Computed tomography.
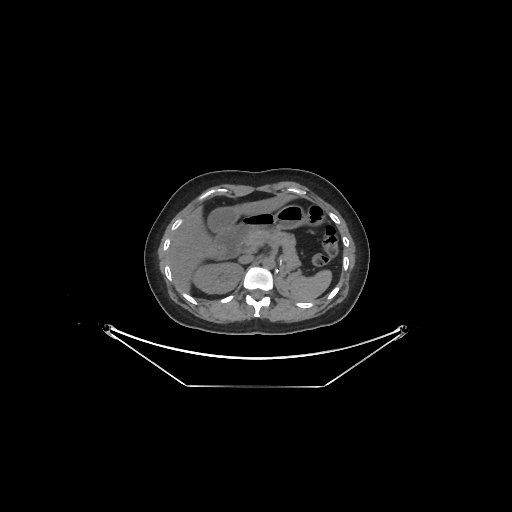 Kidney: bounding box x1=193, y1=263, x2=243, y2=293.
Liver: bounding box x1=162, y1=207, x2=227, y2=287; x1=241, y1=195, x2=290, y2=213.